240x240 px, Slice 44/155
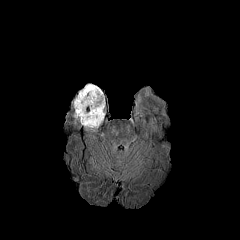
FLAIR MR image.
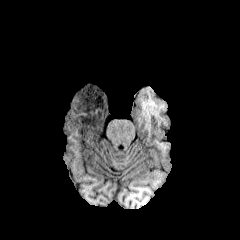
Same slice, T1-weighted MR image.
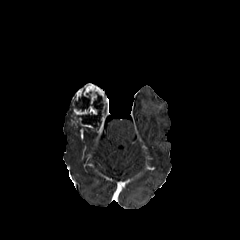
Post-contrast T1-weighted magnetic resonance.
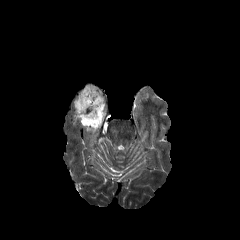
T2-weighted MR image.
3 enhancing tumor regions are bounded by left=76, top=117, right=92, bottom=134; left=72, top=83, right=109, bottom=133; left=73, top=106, right=97, bottom=115. The non-enhancing tumor core appears at left=66, top=90, right=106, bottom=130.